Slice 53 of 155, Brain
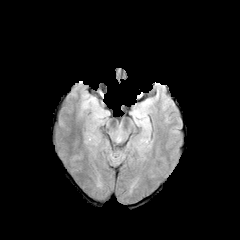
FLAIR MRI.
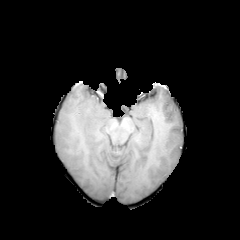
T1-weighted MRI.
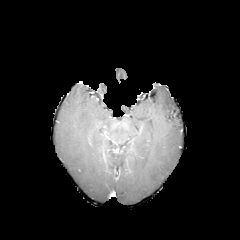
Post-contrast T1-weighted MRI.
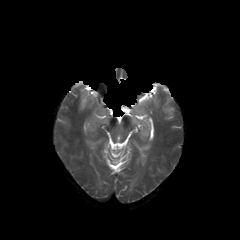
T2-weighted MR.
edema: 135:100:152:135, 80:91:105:135, 85:133:103:146